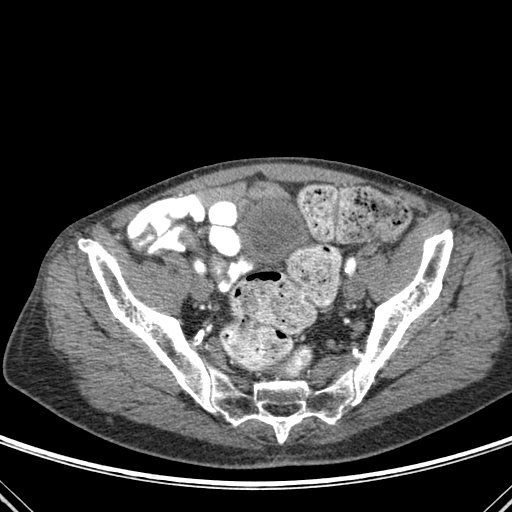
512x512 px. CT.
{
  "bone": [
    "346,258,354,267",
    "78,229,452,443"
  ]
}